Abdomen | CT image

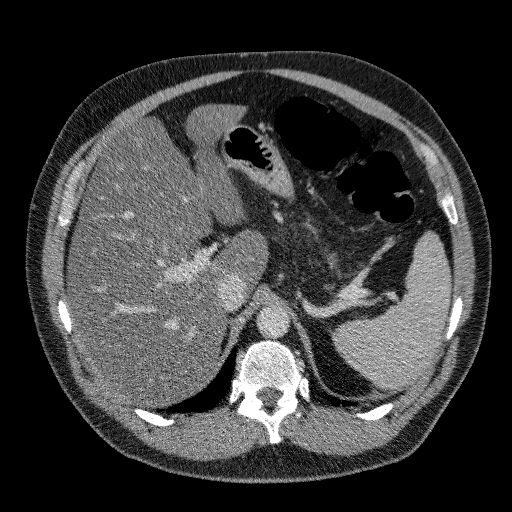

{
  "liver": [
    "x1=67, y1=104, x2=267, y2=406"
  ]
}